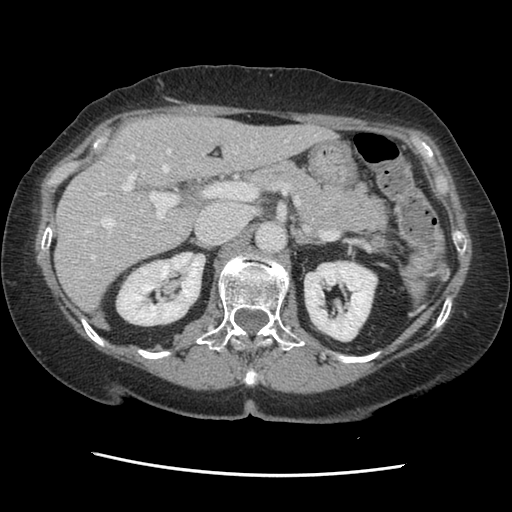
CT image, 512x512 px, Abdomen
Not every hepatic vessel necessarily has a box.
{
  "hepatic_vessel": [
    "(122, 174, 134, 190)",
    "(150, 192, 176, 218)",
    "(205, 182, 256, 199)",
    "(100, 217, 114, 231)",
    "(132, 234, 133, 235)",
    "(167, 149, 170, 153)",
    "(91, 255, 94, 259)",
    "(162, 165, 168, 170)",
    "(96, 192, 104, 194)",
    "(129, 155, 134, 159)"
  ]
}